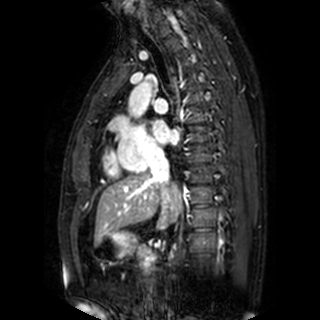 Cardiac, MR
Left atrium = <box>152,120,178,143</box>.